240x240 px. Field of view 240 mm wide, 1.00 mm slice spacing.
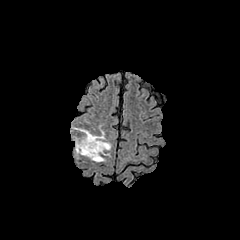
FLAIR MR image.
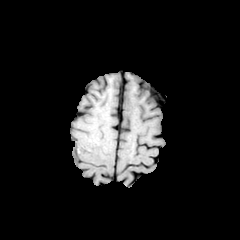
T1-weighted magnetic resonance.
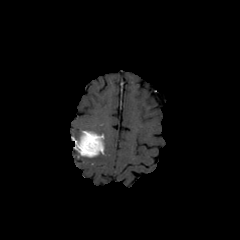
Same slice, post-contrast T1-weighted MR image.
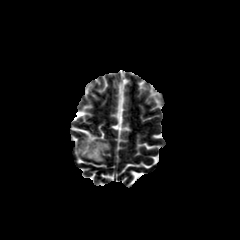
Same slice, T2-weighted MRI.
Segmented structures:
- edema: 88 124 111 162, 71 127 93 139
- enhancing tumor: 75 130 103 157